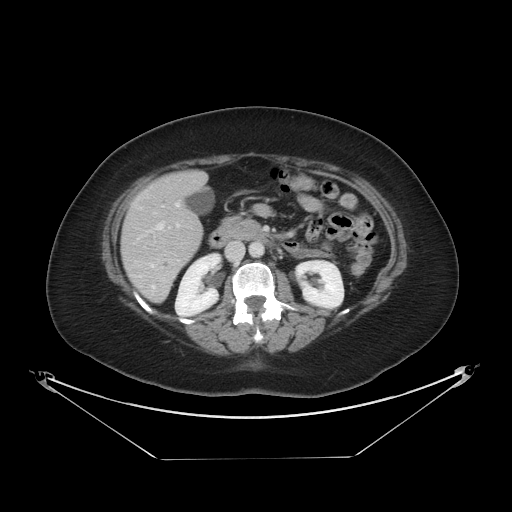

CT scan slice | 512x512 px
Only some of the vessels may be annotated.
Hepatic vessel: bounding box (156, 223, 163, 229), (151, 264, 154, 267), (176, 204, 178, 205).